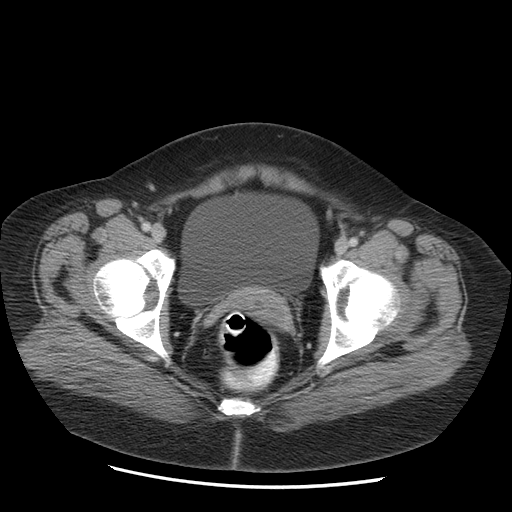
Image size 512x512. CT image. Pelvis.
<segmentation>
  <urinary_bladder>[180, 191, 316, 303]</urinary_bladder>
</segmentation>